FLAIR MR image.
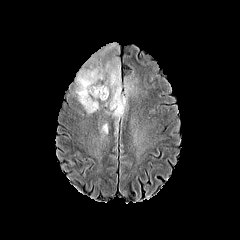
T1-weighted MR.
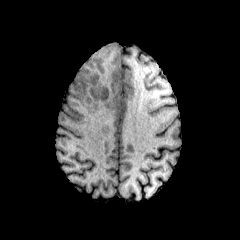
Post-contrast T1-weighted magnetic resonance.
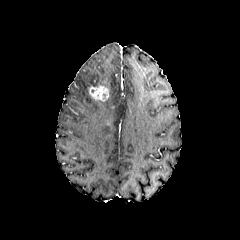
T2-weighted MR image.
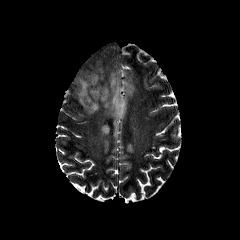
Brain
• edema: x1=100 y1=123 x2=109 y2=133, x1=75 y1=58 x2=134 y2=139
• enhancing tumor: x1=89 y1=85 x2=108 y2=101